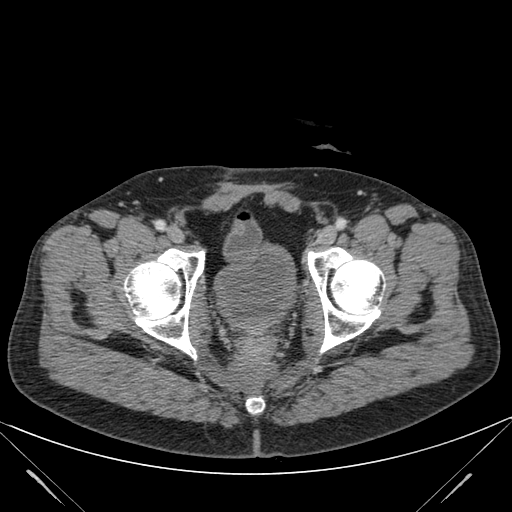 Lower abdomen | CT image
The urinary bladder appears at [x1=213, y1=241, x2=296, y2=335].